512x512 px, Field of view 391 mm wide, 0.80 mm slice spacing, CT
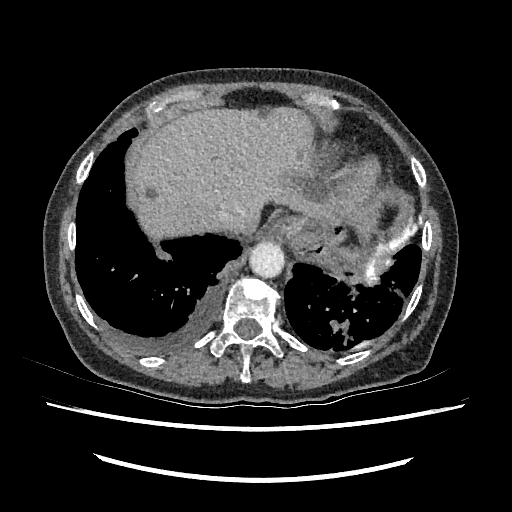 <segmentation>
  <liver>bbox=[134, 108, 329, 238]</liver>
  <focal_liver_lesion>bbox=[146, 187, 156, 199]; bbox=[259, 108, 270, 115]; bbox=[289, 172, 325, 201]</focal_liver_lesion>
</segmentation>